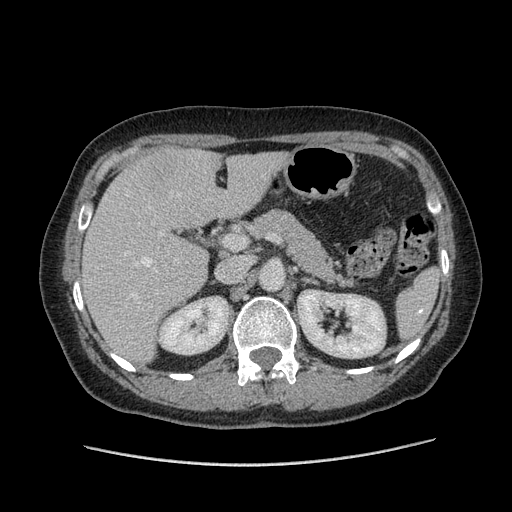

Liver | CT slice

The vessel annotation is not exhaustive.
The liver tumor is bounded by 151, 152, 183, 171. 2 hepatic vessel regions are located at 173, 260, 177, 263; 159, 233, 161, 236.